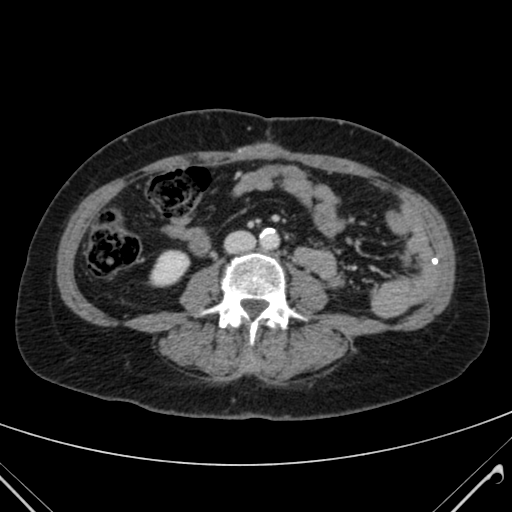

Computed tomography. Abdomen.

kidney: bbox=[153, 252, 187, 283]